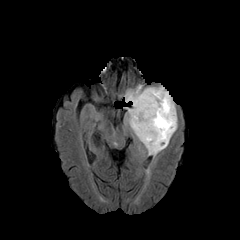
FLAIR MR.
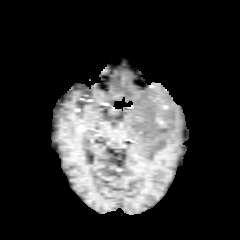
Same slice, T1-weighted MR image.
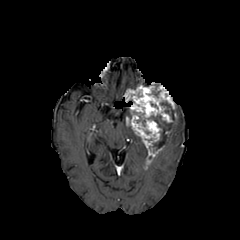
Post-contrast T1-weighted MR image.
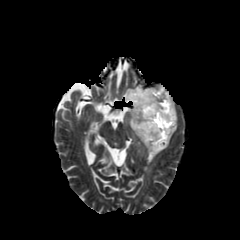
T2-weighted magnetic resonance of the same slice.
Head.
enhancing_tumor:
  - (148, 147, 161, 154)
  - (123, 86, 176, 147)
edema:
  - (123, 108, 149, 156)
  - (153, 117, 178, 159)
non-enhancing_tumor_core:
  - (151, 114, 173, 148)
  - (160, 101, 174, 119)